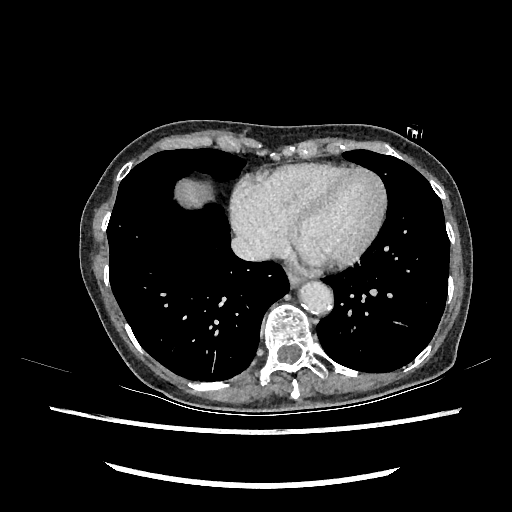 CT scan slice.

<segmentation>
  <liver><bbox>181, 184, 200, 206</bbox></liver>
</segmentation>